Slice 58 of 93. CT.
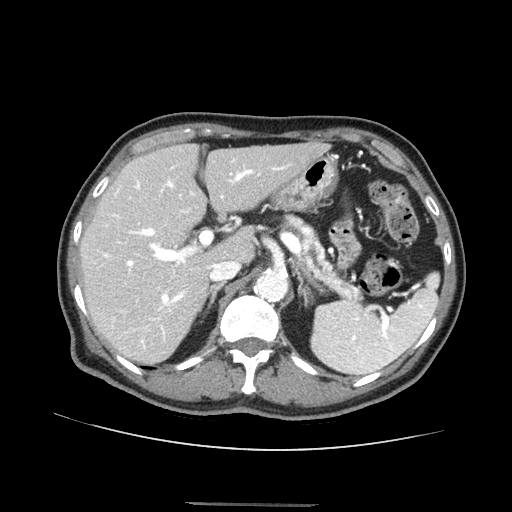
Pancreas: bounding box 288 218 357 299.